512x512; Image width 421 mm; CT image

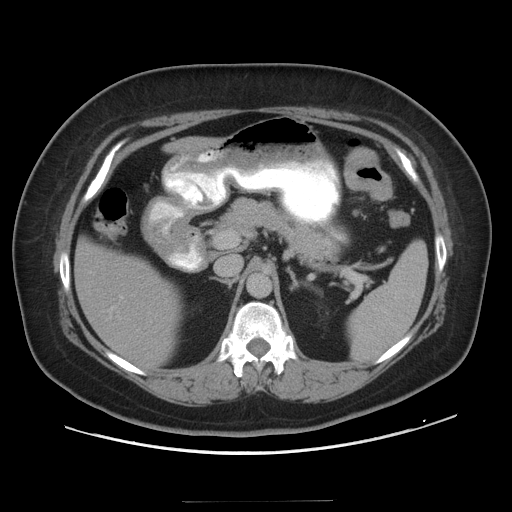
colon_tumor:
  - x1=344, y1=147, x2=392, y2=200